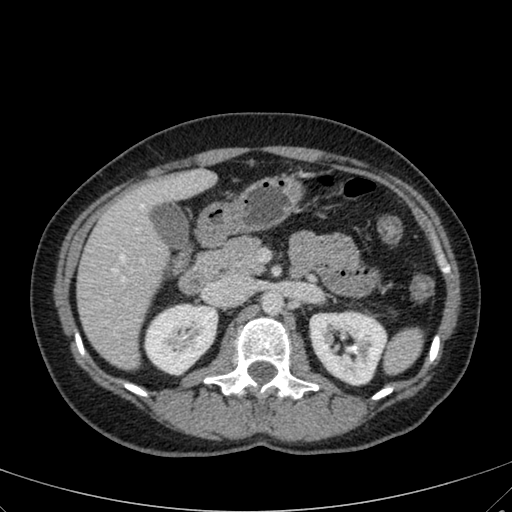
CT image

kidney: bbox=[146, 305, 216, 373]; bbox=[310, 313, 385, 384] | liver: bbox=[77, 169, 215, 369]